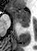
MRI slice

Posterior hippocampus: bounding box 19, 22, 28, 27.
Anterior hippocampus: bounding box 9, 7, 29, 21.